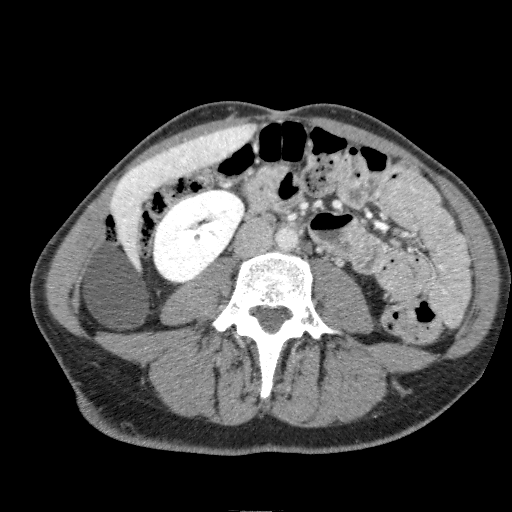

CT | 512x512
kidney: (154,191,243,281) | liver: (111,124,255,269)